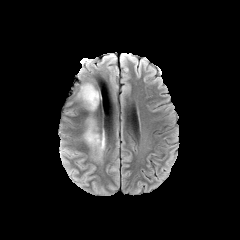
FLAIR MR.
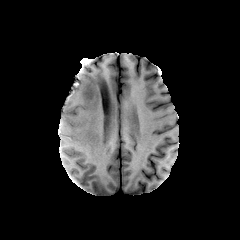
T1-weighted MRI.
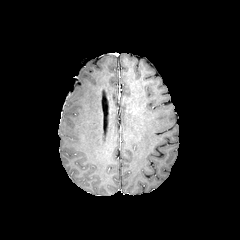
Post-contrast T1-weighted magnetic resonance.
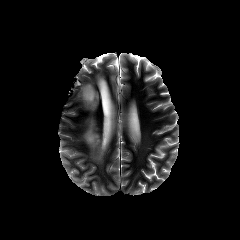
Same slice, T2-weighted MR image.
Head
Annotated regions:
• edema: rect(79, 83, 98, 109); rect(85, 121, 105, 157)